MRI slice; Heart; Field of view 400 mm wide, 1.37 mm slice spacing; Image size 320x320 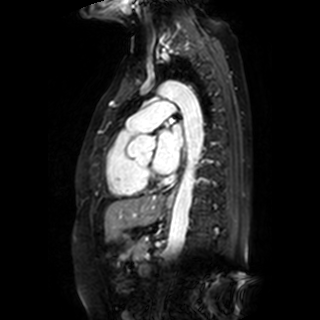
Left atrium — (left=153, top=124, right=182, bottom=173).